Image width 240 mm
FLAIR MRI.
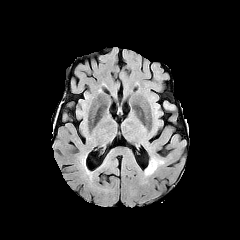
T1-weighted magnetic resonance.
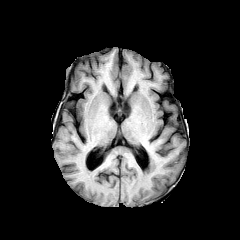
Post-contrast T1-weighted MR image.
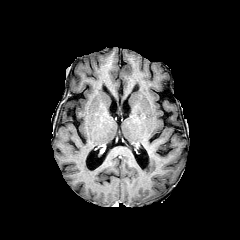
T2-weighted magnetic resonance.
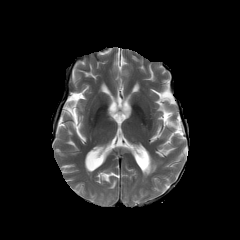
edema: rect(144, 157, 164, 175)